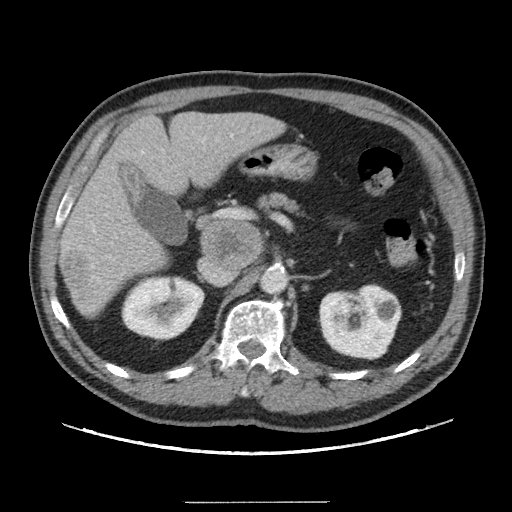

Liver, CT
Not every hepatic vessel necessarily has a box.
liver_tumor:
  - (left=62, top=249, right=92, bottom=303)